Computed tomography, Liver, Field of view 346 mm wide, 1.50 mm slice spacing 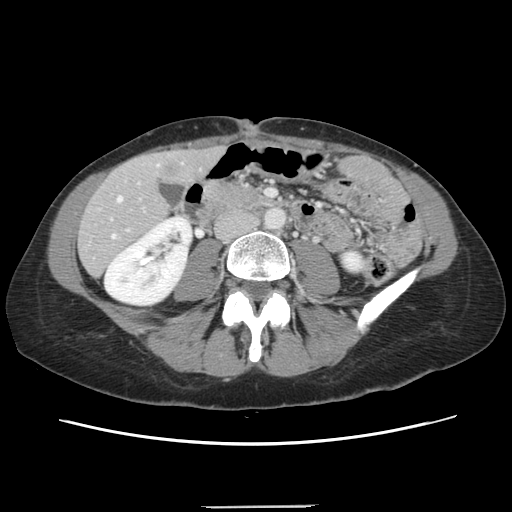

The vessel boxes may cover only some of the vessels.
Hepatic vessel: bounding box <bbox>111, 235, 115, 238</bbox>, <bbox>117, 196, 121, 201</bbox>, <bbox>126, 229, 128, 230</bbox>, <bbox>156, 164, 158, 165</bbox>.